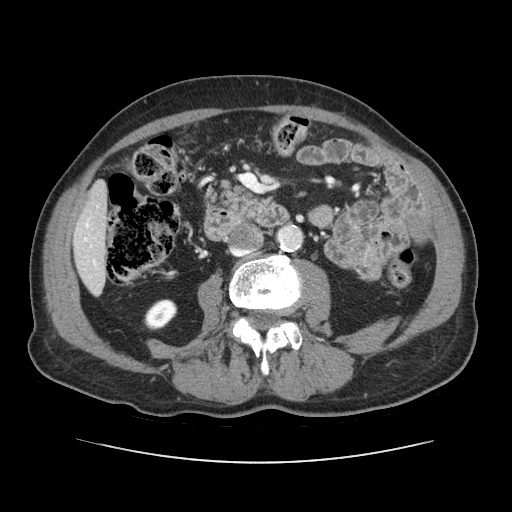

CT image
Pancreas — [240, 197, 262, 216].